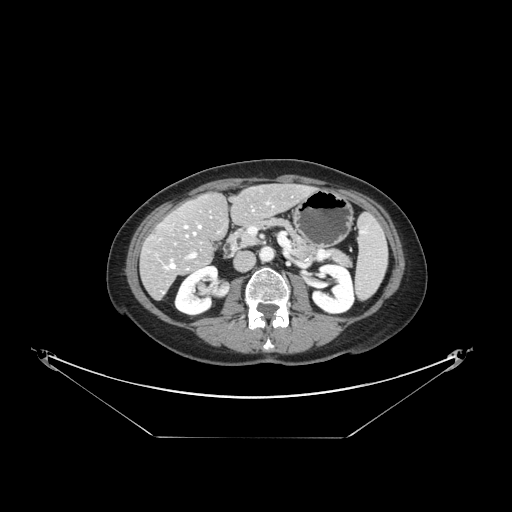 CT image

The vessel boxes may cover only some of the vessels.
<segmentation>
  <hepatic_vessel>(185, 226, 186, 227), (190, 253, 195, 256), (198, 225, 200, 227)</hepatic_vessel>
</segmentation>